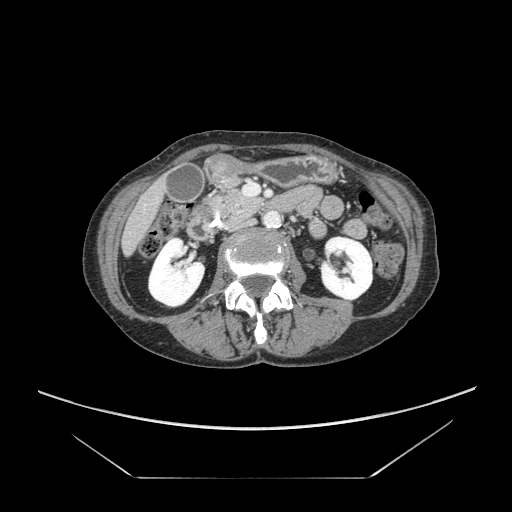
CT; 512x512
Findings:
- pancreas: l=202, t=182, r=269, b=230
- pancreatic tumor: l=201, t=204, r=214, b=221